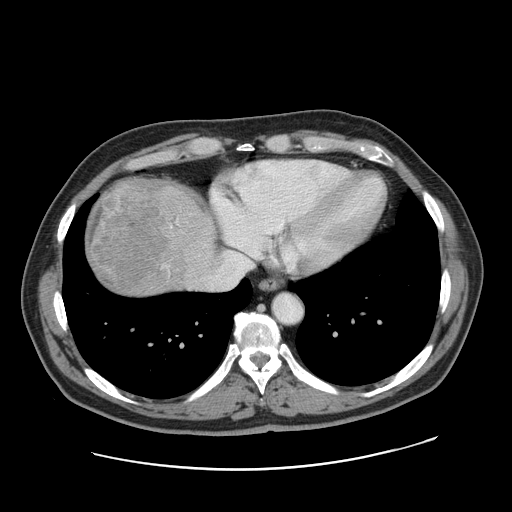 Abdomen. Computed tomography. Image size 512x512. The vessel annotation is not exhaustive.
* hepatic vessel: (187,286,191,288), (169,225,171,226)
* liver tumor: (88,183,164,289)